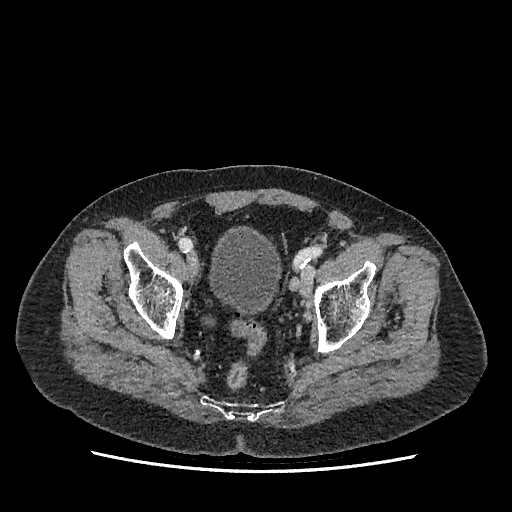
Image size 512x512, Pelvis, Computed tomography
<segmentation>
  <urinary_bladder>[209, 231, 278, 313]</urinary_bladder>
</segmentation>